FLAIR MRI.
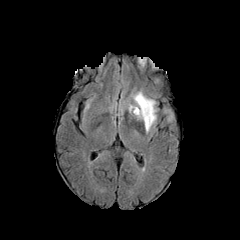
T1-weighted magnetic resonance.
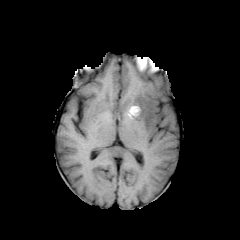
Post-contrast T1-weighted MR image.
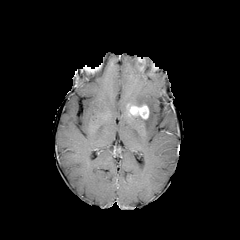
T2-weighted MRI.
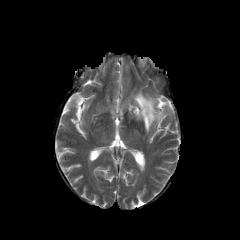
Brain
<segmentation>
  <enhancing_tumor>126:104:149:118</enhancing_tumor>
  <edema>133:91:156:132</edema>
</segmentation>